Abdomen, CT slice, Field of view 445 mm wide, 1.50 mm slice spacing, 512x512 px 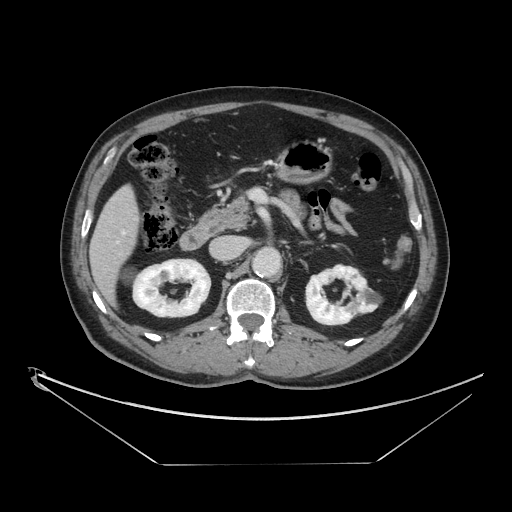
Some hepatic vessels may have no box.
<segmentation>
  <hepatic_vessel><box>117,241,118,243</box>, <box>122,231,124,234</box></hepatic_vessel>
</segmentation>